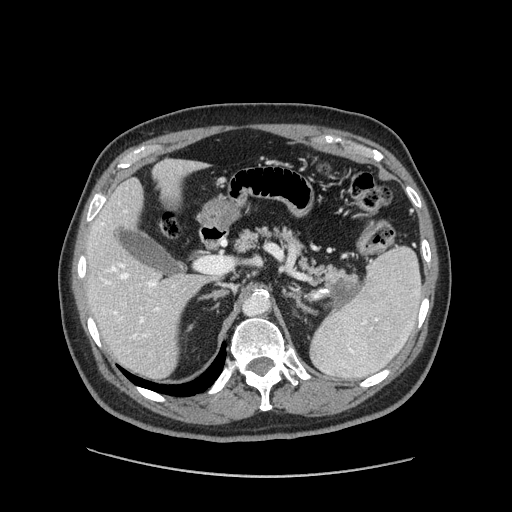

CT scan slice | 512x512 px
Segmented structures:
- pancreatic tumor: bbox=[330, 278, 358, 308]
- pancreas: bbox=[233, 227, 361, 291]